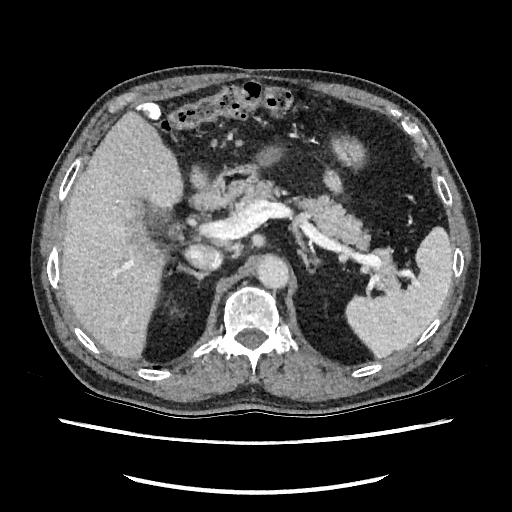 Image size 512x512. Computed tomography.

The hepatic lesion is located at {"x1": 135, "y1": 222, "x2": 163, "y2": 266}. 2 liver regions are bounded by {"x1": 191, "y1": 172, "x2": 206, "y2": 187}, {"x1": 64, "y1": 114, "x2": 182, "y2": 357}.